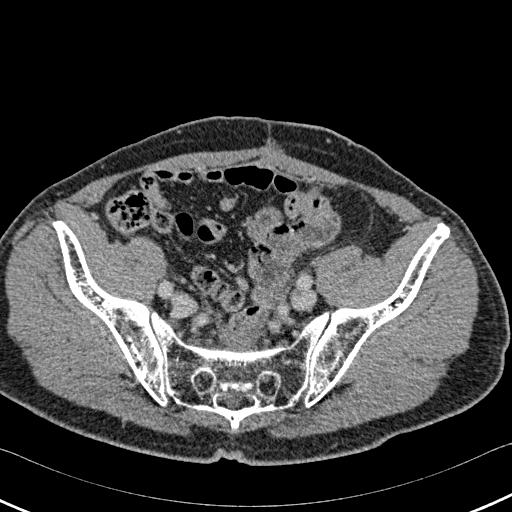
CT slice
{"bone": ["(53, 220, 449, 428)"]}